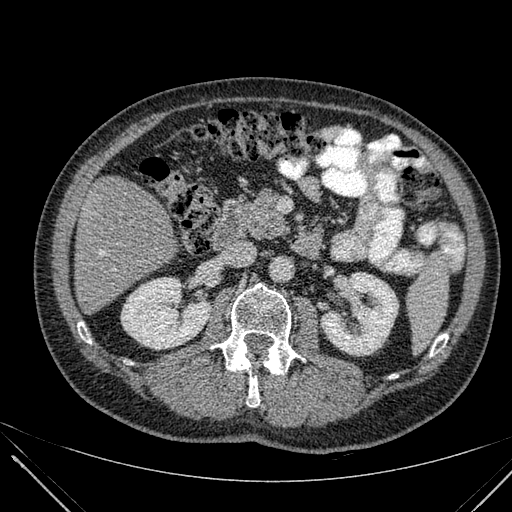 Abdomen, CT scan slice
liver:
  - 73:176:180:312
kidney:
  - 121:278:210:348
  - 322:273:398:355